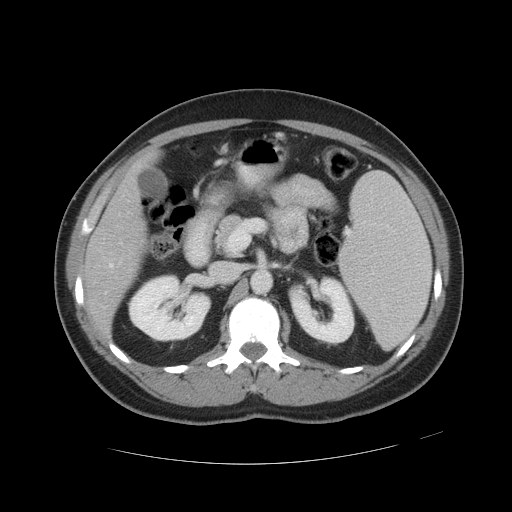 512x512 | CT image
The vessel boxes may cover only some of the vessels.
Hepatic vessel = rect(109, 263, 112, 266); rect(119, 261, 120, 263); rect(118, 213, 120, 215).